Slice 101 of 155, Brain, Image width 240 mm
FLAIR magnetic resonance.
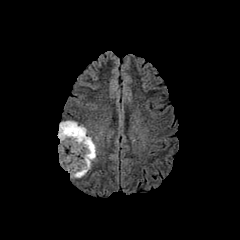
T1-weighted MR.
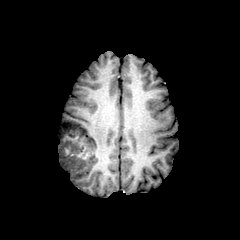
Post-contrast T1-weighted MRI.
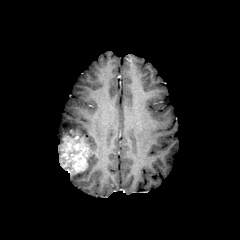
T2-weighted magnetic resonance.
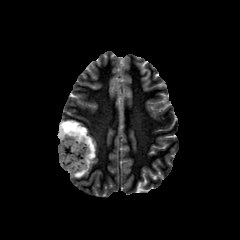
edema:
  - bbox(61, 120, 96, 178)
non-enhancing_tumor_core:
  - bbox(60, 146, 78, 155)
  - bbox(60, 122, 93, 157)
enhancing_tumor:
  - bbox(60, 134, 88, 175)